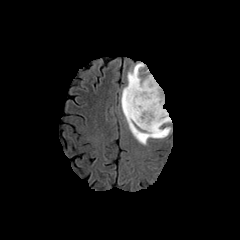
FLAIR MRI.
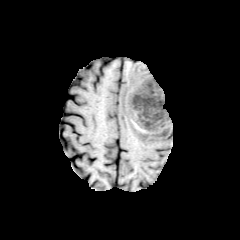
T1-weighted MR of the same slice.
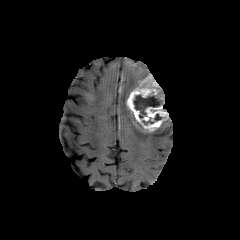
Same slice, post-contrast T1-weighted MR image.
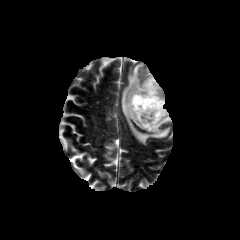
T2-weighted MR image of the same slice.
Head
edema: 120, 62, 172, 145 | enhancing tumor: 126, 73, 170, 134 | non-enhancing tumor core: 133, 95, 161, 118